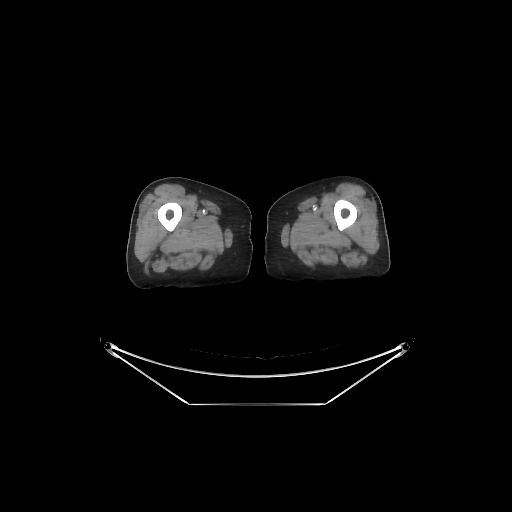

CT slice
2 bone regions are bounded by <bbox>334, 199, 356, 230</bbox>, <bbox>158, 202, 181, 231</bbox>.